Slice 46 of 155. Brain. 240x240.
FLAIR MR.
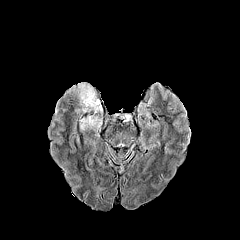
T1-weighted MRI.
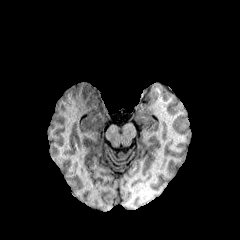
Post-contrast T1-weighted magnetic resonance.
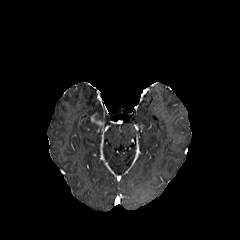
T2-weighted magnetic resonance.
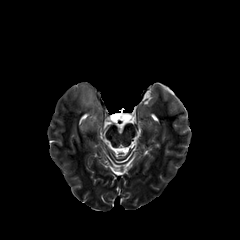
The enhancing tumor is located at rect(91, 113, 104, 127). 2 edema regions are bounded by rect(75, 82, 103, 115); rect(80, 116, 97, 133).